CT. Slice 49 of 75.
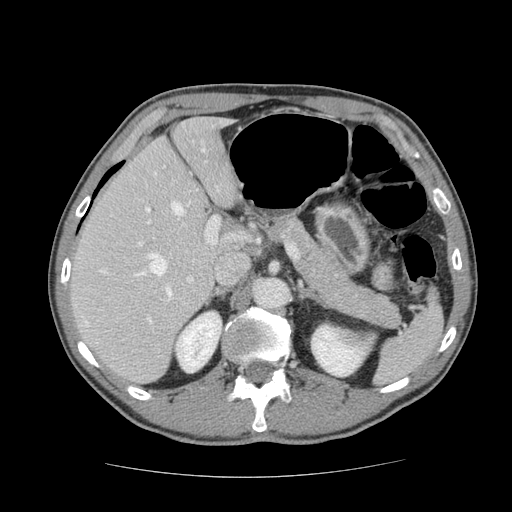

Segmented structures:
• pancreas: (x1=262, y1=212, x2=402, y2=329)